Slice 60 of 155. Brain. 240x240 px.
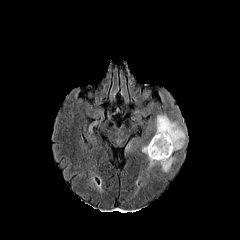
FLAIR MR.
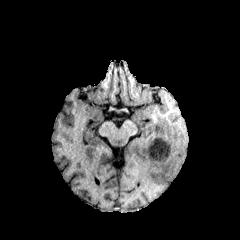
Same slice, T1-weighted MR.
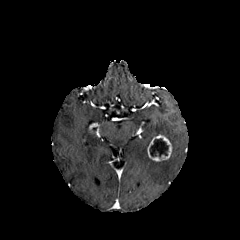
Post-contrast T1-weighted magnetic resonance.
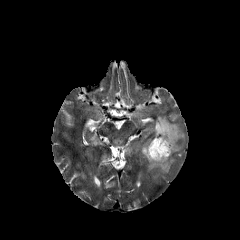
T2-weighted MR of the same slice.
Enhancing tumor — 147 134 171 161.
Edema — 142 144 177 172, 154 114 185 152.
Non-enhancing tumor core — 150 138 169 157.